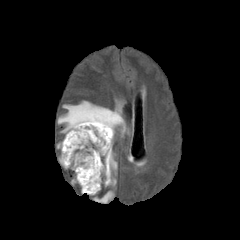
FLAIR MR image.
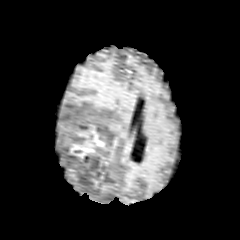
T1-weighted magnetic resonance of the same slice.
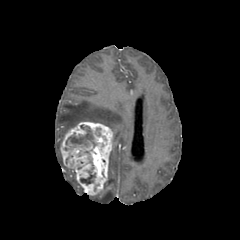
Post-contrast T1-weighted MRI.
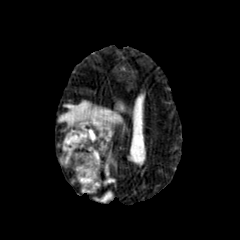
T2-weighted MR image.
Image size 240x240. Head.
Annotated regions:
• enhancing tumor: (left=58, top=120, right=114, bottom=195)
• non-enhancing tumor core: (left=70, top=137, right=83, bottom=143), (left=80, top=175, right=93, bottom=183)
• edema: (left=93, top=191, right=113, bottom=203), (left=58, top=101, right=126, bottom=136), (left=105, top=151, right=117, bottom=186)